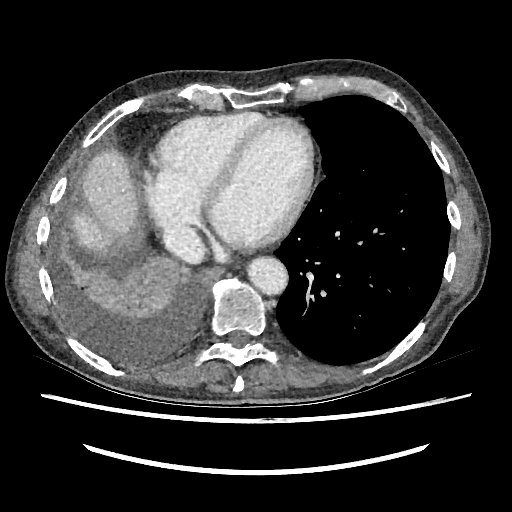

512x512; CT scan slice

Liver: bounding box x1=72, y1=151, x2=137, y2=252.